Brain, Slice 62/155
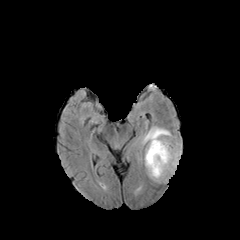
FLAIR MR.
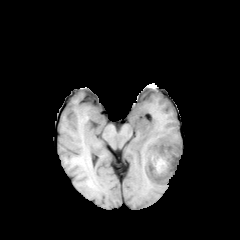
T1-weighted magnetic resonance.
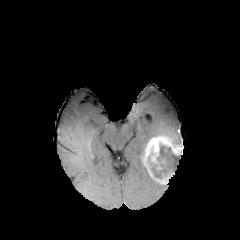
Post-contrast T1-weighted MRI of the same slice.
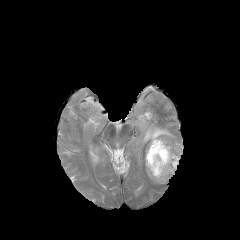
T2-weighted magnetic resonance.
<segmentation>
  <enhancing_tumor>(left=143, top=136, right=183, bottom=177), (left=156, top=175, right=172, bottom=184)</enhancing_tumor>
  <non-enhancing_tumor_core>(left=146, top=143, right=181, bottom=179)</non-enhancing_tumor_core>
  <edema>(left=132, top=120, right=182, bottom=163)</edema>
</segmentation>